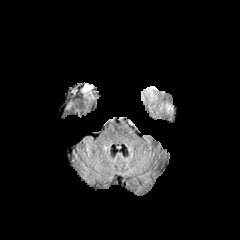
FLAIR magnetic resonance.
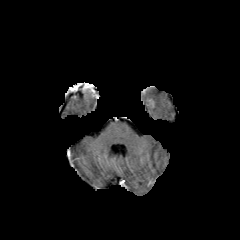
Same slice, T1-weighted magnetic resonance.
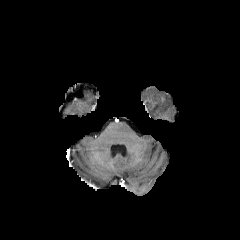
Post-contrast T1-weighted MR.
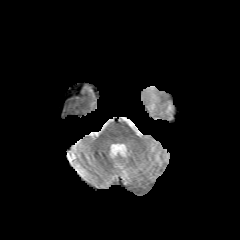
T2-weighted MR.
240x240
Edema: bounding box 148:86:157:101.